Computed tomography; Slice 23/122

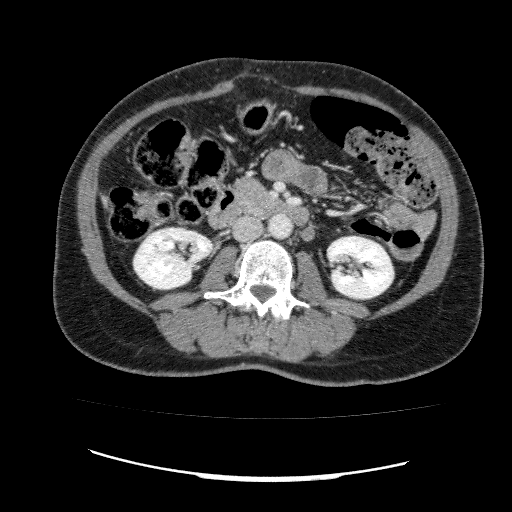

- kidney: x1=328, y1=236, x2=393, y2=298; x1=134, y1=228, x2=211, y2=288